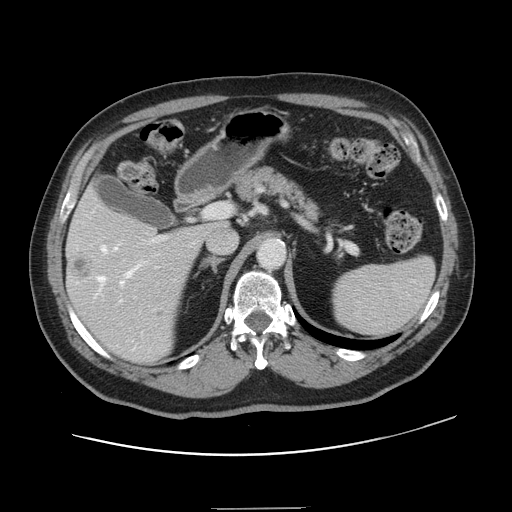

512x512 | Liver | CT

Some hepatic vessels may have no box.
hepatic vessel: x1=120 y1=281 x2=123 y2=284, x1=98 y1=276 x2=105 y2=291, x1=114 y1=247 x2=116 y2=249, x1=120 y1=300 x2=121 y2=301, x1=102 y1=246 x2=106 y2=252, x1=126 y1=264 x2=140 y2=277 | liver tumor: x1=70 y1=253 x2=92 y2=279